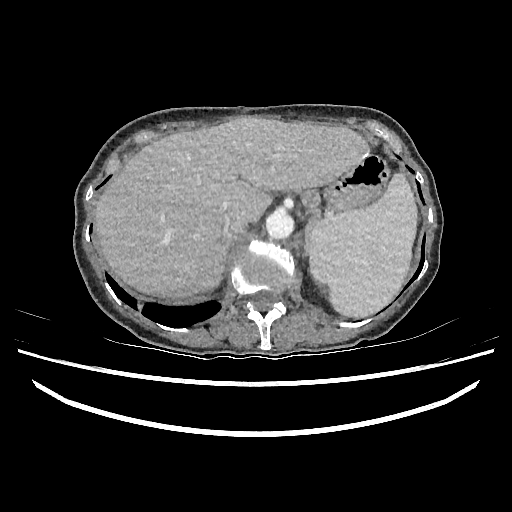

Computed tomography

liver:
  - x1=97 y1=117 x2=367 y2=297